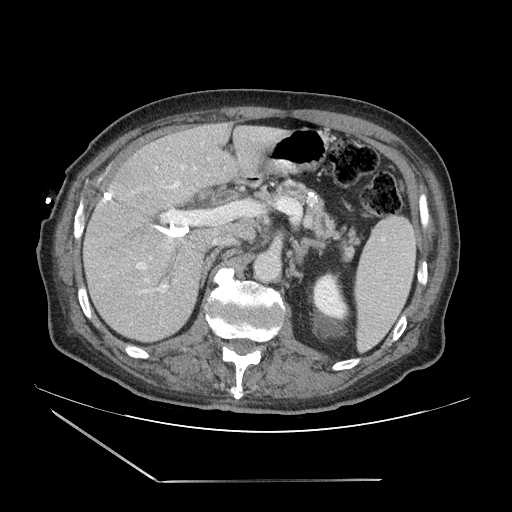 CT image
Findings:
* pancreas: box=[279, 181, 308, 201]; box=[305, 204, 360, 261]